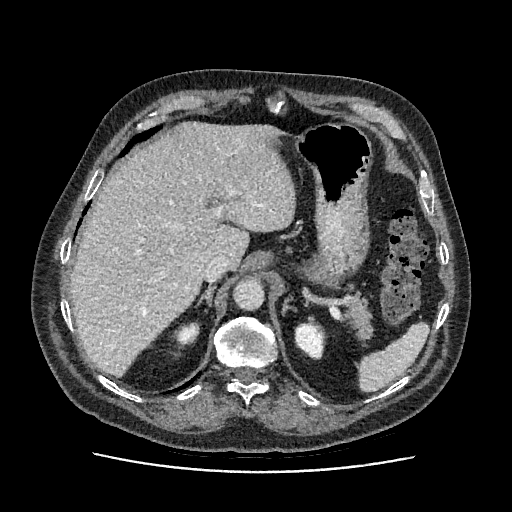
CT image, 512x512 px
<segmentation>
  <kidney>(180,326,195,342), (296,325,322,356)</kidney>
  <liver>(71,122,294,375)</liver>
</segmentation>